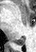
MR
The posterior hippocampus lies within bbox(12, 38, 24, 45).